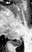

Magnetic resonance
Posterior hippocampus at 12,38,22,46.